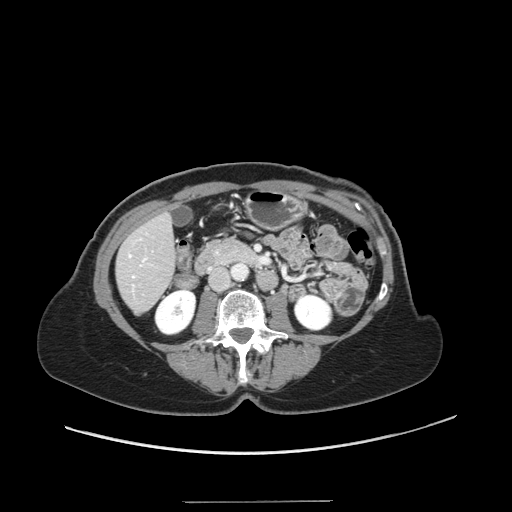

Liver, CT scan slice, 512x512 px

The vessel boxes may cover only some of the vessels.
- hepatic vessel: (x1=138, y1=238, x2=140, y2=239), (x1=133, y1=285, x2=134, y2=288), (x1=129, y1=253, x2=130, y2=256), (x1=141, y1=258, x2=146, y2=265)